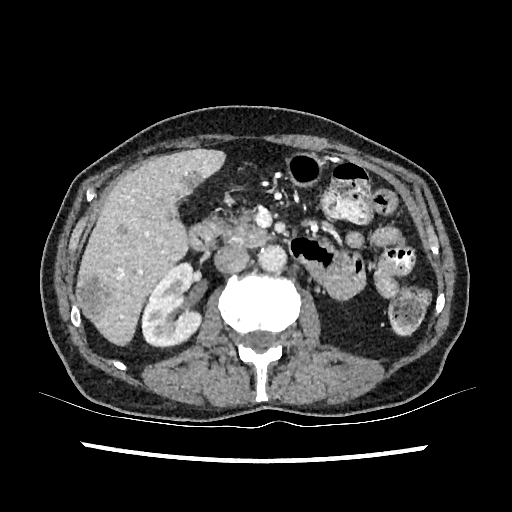
CT image

Liver at rect(79, 149, 224, 344).
Kidney at rect(142, 264, 200, 345).
Liver lesion at rect(77, 278, 111, 316); rect(118, 225, 126, 233); rect(167, 214, 176, 220); rect(180, 170, 204, 189).